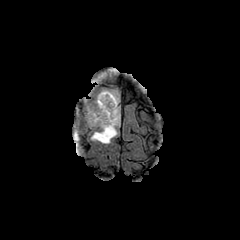
FLAIR MR image.
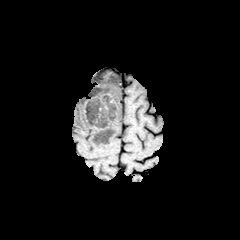
Same slice, T1-weighted MRI.
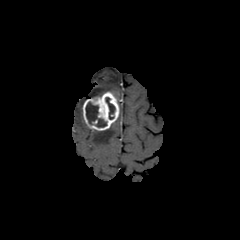
Post-contrast T1-weighted MR image.
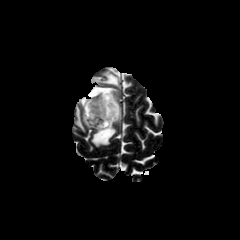
Same slice, T2-weighted MRI.
Head.
Non-enhancing tumor core: bounding box x1=86, y1=102, x2=98, y2=124; x1=106, y1=97, x2=114, y2=119; x1=96, y1=118, x2=106, y2=127.
Enhancing tumor: bounding box x1=83, y1=91, x2=120, y2=130.
Edema: bounding box x1=76, y1=109, x2=83, y2=129; x1=90, y1=87, x2=117, y2=96; x1=103, y1=72, x2=115, y2=83; x1=91, y1=115, x2=120, y2=145.